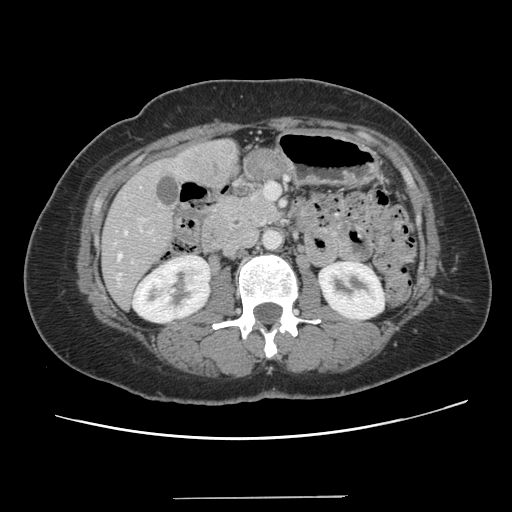 CT image | Image size 512x512
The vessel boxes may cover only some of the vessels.
5 hepatic vessel regions appear at box(117, 273, 121, 279); box(149, 231, 151, 233); box(124, 231, 127, 234); box(139, 218, 144, 220); box(117, 254, 121, 260).